Chest, Computed tomography, Slice 517 of 537, Image width 496 mm

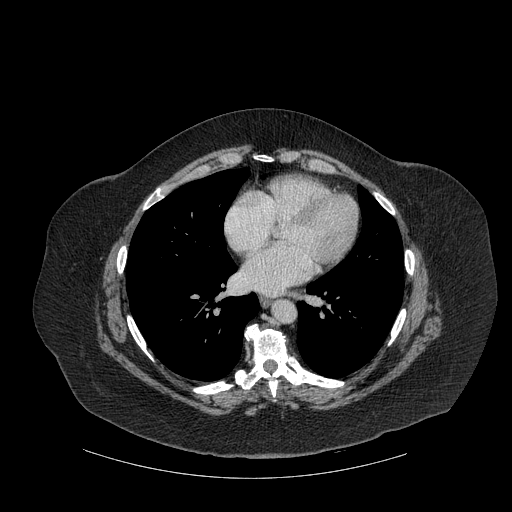 2 lung regions are located at 297:187:403:377, 126:168:259:380. 9 bone regions appear at 389:309:405:344, 127:316:152:359, 254:155:272:161, 235:324:343:396, 405:250:414:274, 377:196:394:214, 194:382:232:394, 117:246:126:273, 143:188:163:209.